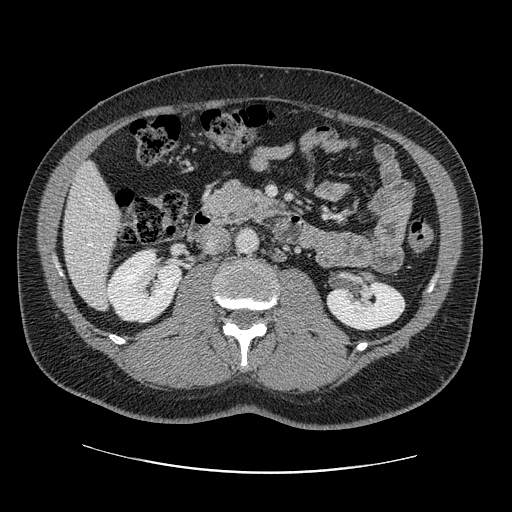
CT slice

Annotated regions:
- pancreas: [203, 179, 252, 226]